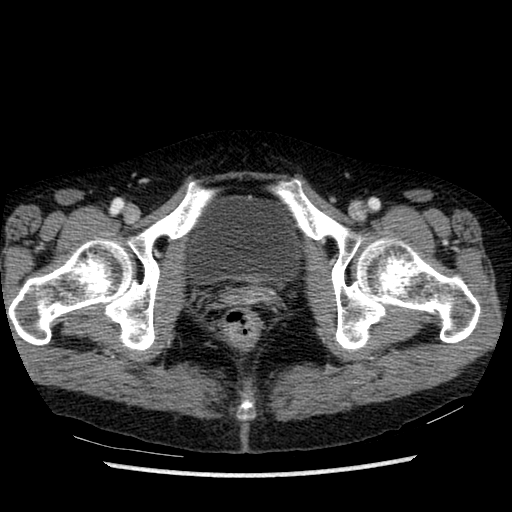
Image size 512x512; CT slice; Pelvis

{
  "urinary_bladder": [
    "[182, 195, 308, 288]"
  ]
}